Head; Field of view 240 mm wide, 1.00 mm slice spacing
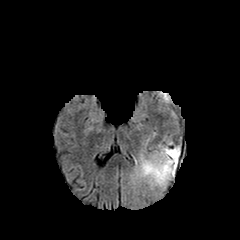
FLAIR MR image.
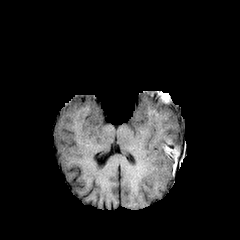
T1-weighted MR image.
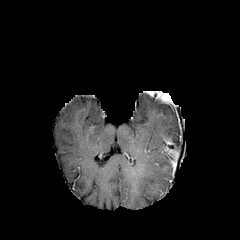
Same slice, post-contrast T1-weighted MR image.
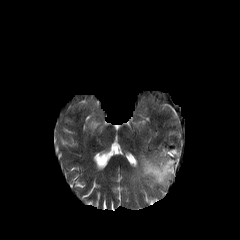
T2-weighted MR image.
<segmentation>
  <edema>139,142,180,188</edema>
  <enhancing_tumor>169,150,178,169</enhancing_tumor>
</segmentation>